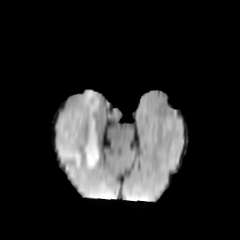
FLAIR MR.
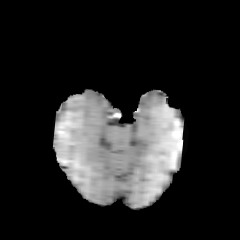
T1-weighted MRI of the same slice.
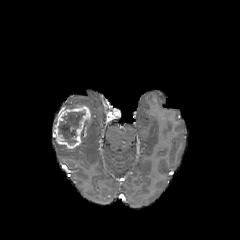
Post-contrast T1-weighted MR image.
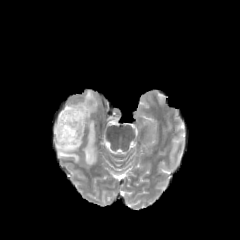
Same slice, T2-weighted MRI.
<segmentation>
  <enhancing_tumor>54,105,90,148</enhancing_tumor>
  <non-enhancing_tumor_core>58,111,84,145</non-enhancing_tumor_core>
  <edema>55,90,98,167</edema>
</segmentation>